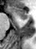
MRI. 36x49 px. Medial temporal lobe.
anterior hippocampus: [7,7,27,19]